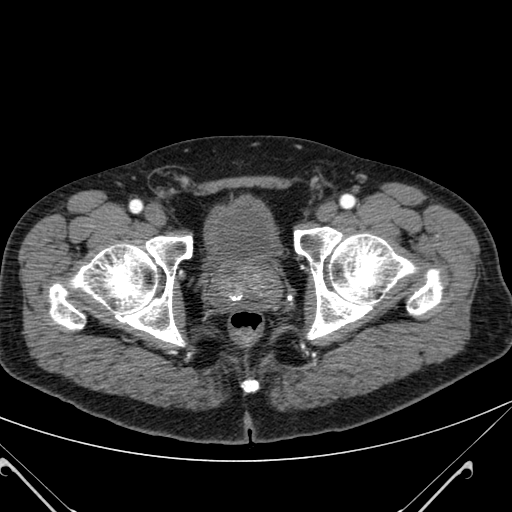 Pelvis; CT slice
Annotated regions:
• urinary bladder: x1=208, y1=194, x2=279, y2=264